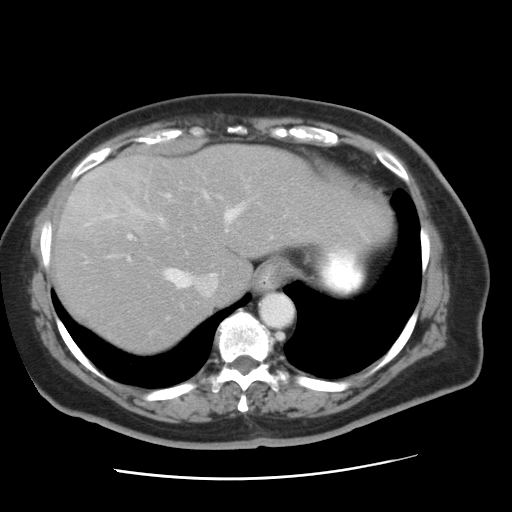 Abdomen, CT
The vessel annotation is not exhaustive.
{"liver_tumor": ["l=84, t=166, r=136, b=216"], "hepatic_vessel": ["l=224, t=204, r=243, b=230", "l=163, t=267, r=217, b=295", "l=203, t=191, r=206, b=196", "l=128, t=234, r=131, b=238", "l=127, t=257, r=129, b=260", "l=159, t=216, r=162, b=221", "l=165, t=194, r=169, b=196", "l=130, t=203, r=142, b=214"]}